FLAIR magnetic resonance.
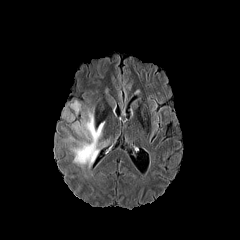
T1-weighted magnetic resonance.
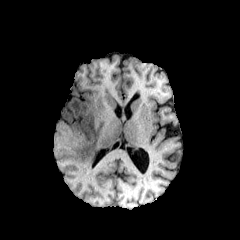
Post-contrast T1-weighted MRI.
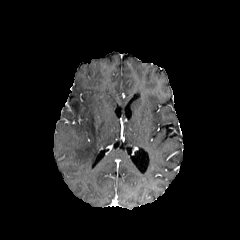
T2-weighted magnetic resonance.
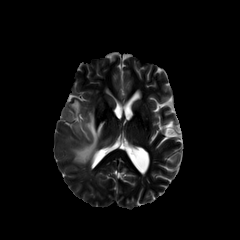
Image size 240x240.
2 edema regions are located at box=[72, 111, 105, 168]; box=[70, 100, 80, 115].